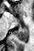

MRI; Hippocampus; Image size 34x51
The posterior hippocampus is at [x1=15, y1=28, x2=28, y2=41].